FLAIR magnetic resonance.
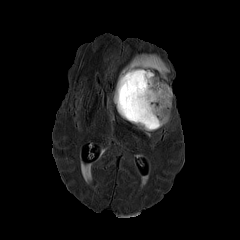
T1-weighted MR image.
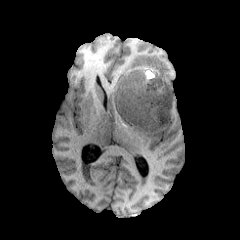
Post-contrast T1-weighted magnetic resonance.
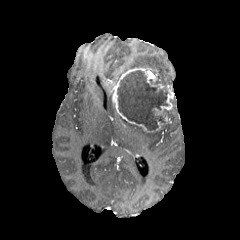
T2-weighted magnetic resonance.
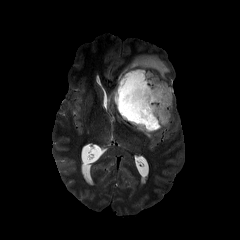
Enhancing tumor — [120,67,158,86], [119,113,142,125], [110,81,119,112], [152,88,174,115], [157,114,168,128].
Non-enhancing tumor core — [117,70,170,130].
Edema — [164,110,171,132], [136,126,151,138], [115,53,170,86].